Field of view 240x240 mm | Brain
FLAIR magnetic resonance.
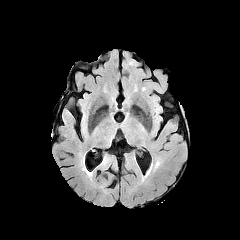
T1-weighted magnetic resonance.
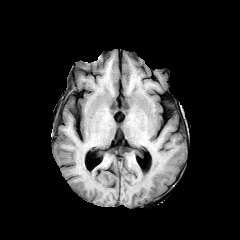
Post-contrast T1-weighted MR image.
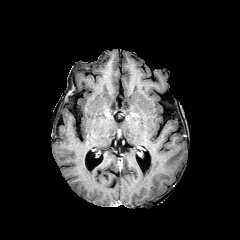
T2-weighted MR.
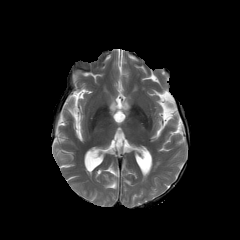
<segmentation>
  <edema><box>144,161,159,178</box></edema>
</segmentation>